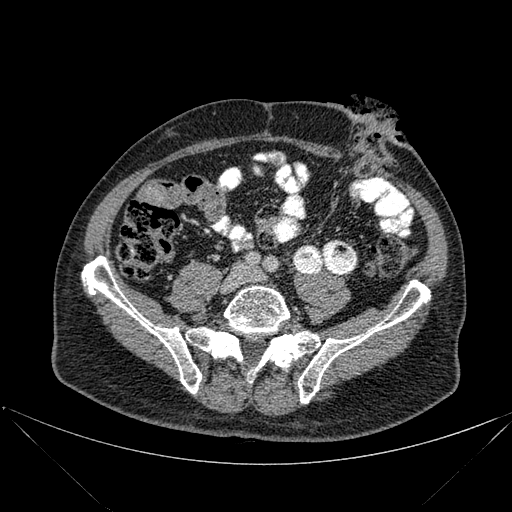

512x512 | CT
bone: [82, 256, 242, 393], [224, 286, 289, 333], [247, 280, 430, 403]